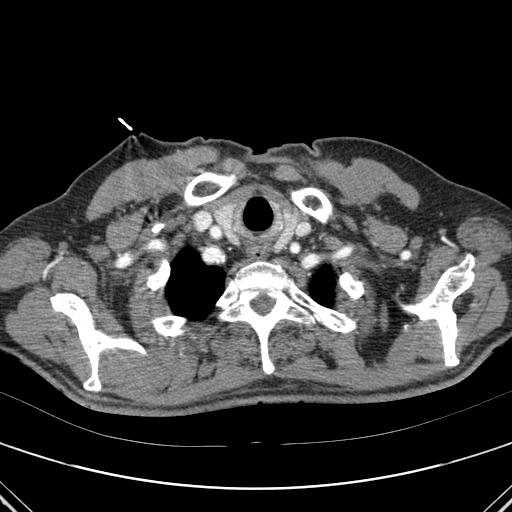
CT image, 512x512 px

Bone = bbox=[339, 272, 363, 299]; bbox=[50, 293, 146, 391]; bbox=[402, 254, 474, 366]; bbox=[151, 316, 185, 336]; bbox=[147, 259, 169, 290]; bbox=[291, 187, 331, 222]; bbox=[401, 251, 410, 258]; bbox=[184, 172, 235, 205]; bbox=[216, 261, 355, 373]; bbox=[151, 223, 164, 234].
Lung = bbox=[166, 248, 225, 319]; bbox=[310, 266, 334, 306].